Abdomen. CT slice.

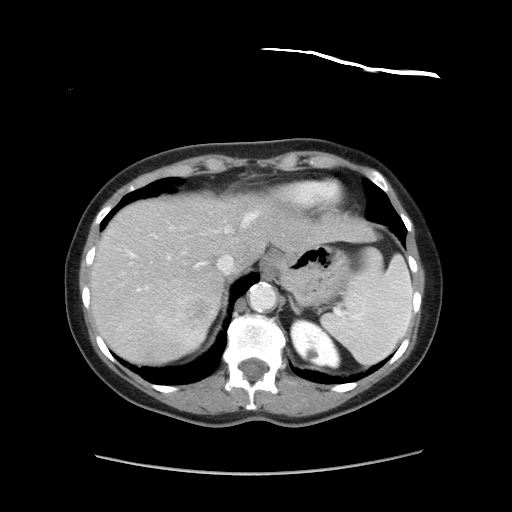 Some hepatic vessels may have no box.
The liver tumor is located at 162 285 218 346. 9 hepatic vessel regions are located at 137 288 140 290, 127 251 134 256, 168 255 170 257, 153 234 155 236, 217 254 234 273, 195 262 204 266, 225 226 231 232, 243 213 256 225, 145 286 148 288.